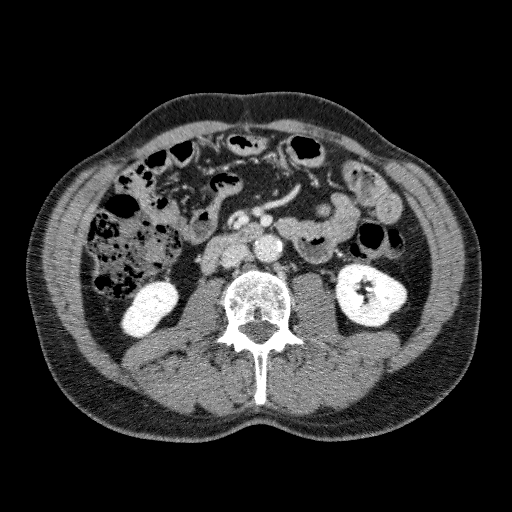

CT image, Abdomen

* kidney: 122 282 177 336, 336 264 405 325